Slice index 48
FLAIR MR.
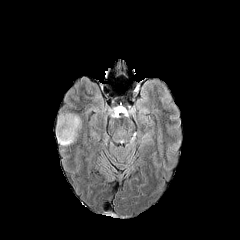
T1-weighted magnetic resonance.
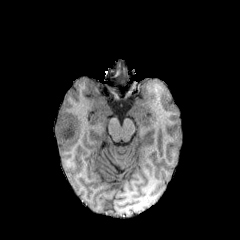
Post-contrast T1-weighted MR.
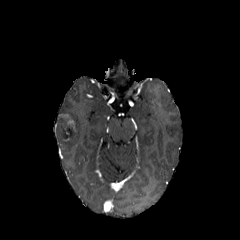
T2-weighted MR.
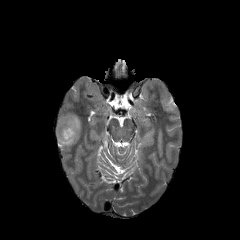
Edema at l=70, t=114, r=81, b=134; l=56, t=129, r=78, b=145.
Enhancing tumor at l=61, t=114, r=76, b=131.
Non-enhancing tumor core at l=56, t=114, r=76, b=139.